FLAIR MR.
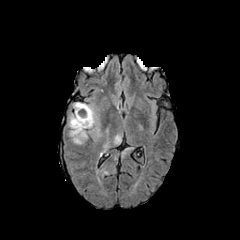
T1-weighted magnetic resonance.
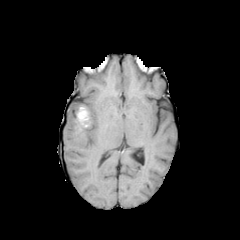
Post-contrast T1-weighted MR image.
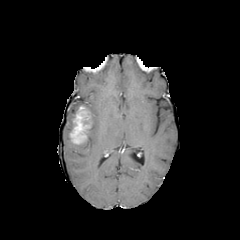
T2-weighted MR.
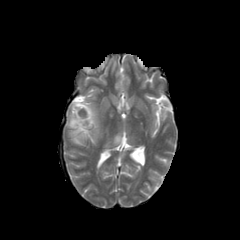
Brain | 240x240
{"non-enhancing_tumor_core": ["[x1=75, y1=106, x2=92, y2=136]"], "enhancing_tumor": ["[x1=70, y1=113, x2=90, y2=143]"], "edema": ["[x1=73, y1=102, x2=95, y2=125]", "[x1=69, y1=114, x2=74, y2=129]", "[x1=114, y1=134, x2=121, y2=143]"]}